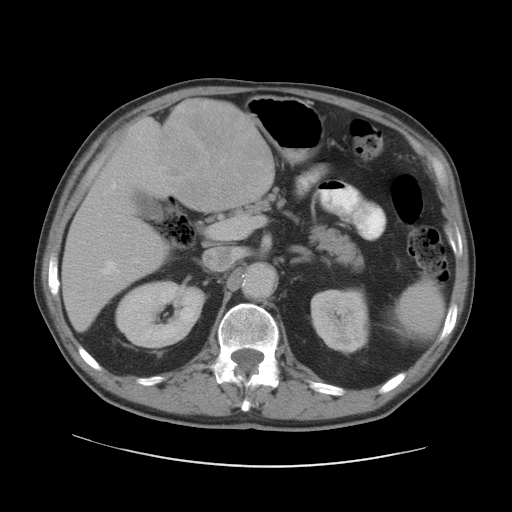 Abdomen; CT image

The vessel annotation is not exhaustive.
* liver tumor: box(156, 100, 274, 211)
* hepatic vessel: box(95, 261, 118, 277); box(111, 180, 115, 188)